CT slice | Pelvis 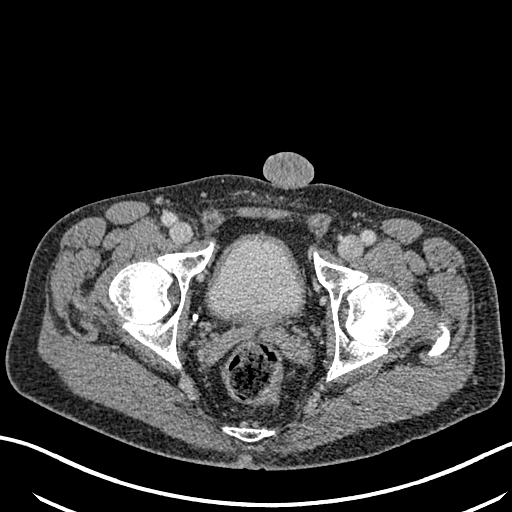 The urinary bladder is located at x1=209, y1=235, x2=301, y2=325.